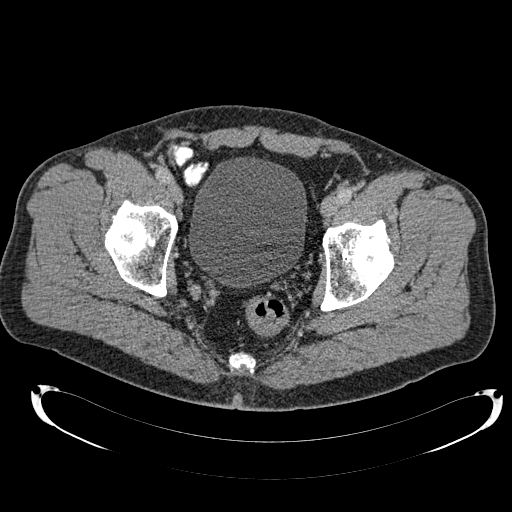

Pelvis | 512x512 | Computed tomography
The urinary bladder appears at box(189, 157, 306, 287).